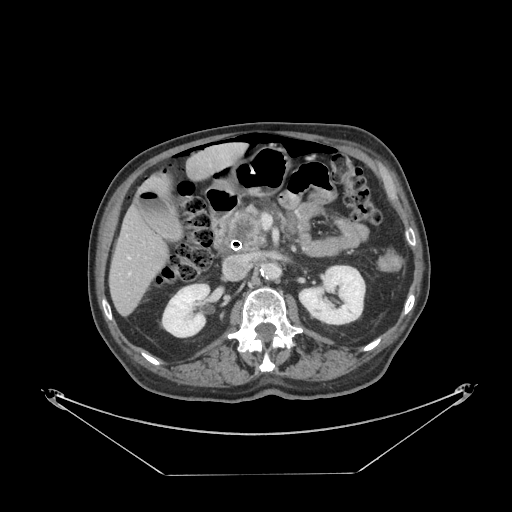

Computed tomography
Pancreatic tumor at 232, 218, 252, 241.
Pancreas at 229, 212, 263, 251.